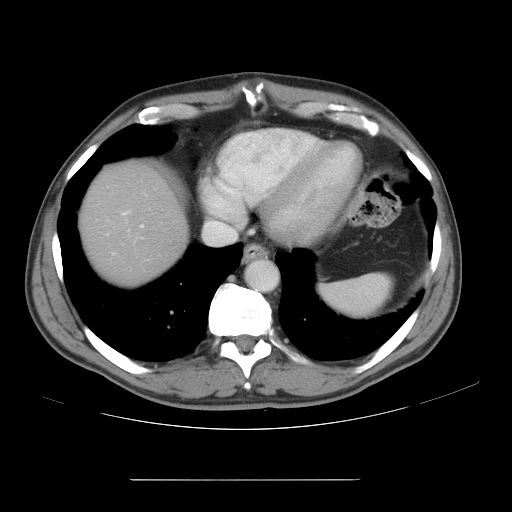
CT slice; Abdomen
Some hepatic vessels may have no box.
Hepatic vessel — 122,211,129,214; 140,226,142,227.